Image size 34x49 | MRI | Hippocampus 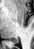

Posterior hippocampus = {"x1": 11, "y1": 38, "x2": 17, "y2": 43}.